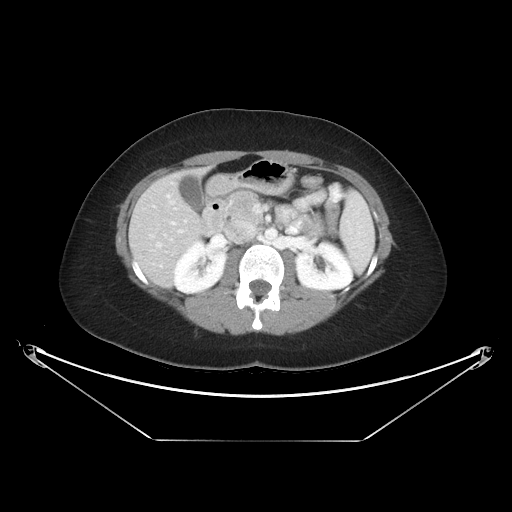
CT scan slice. <segmentation>
  <pancreas>region(225, 191, 260, 222)</pancreas>
  <pancreatic_tumor>region(303, 213, 324, 234)</pancreatic_tumor>
</segmentation>